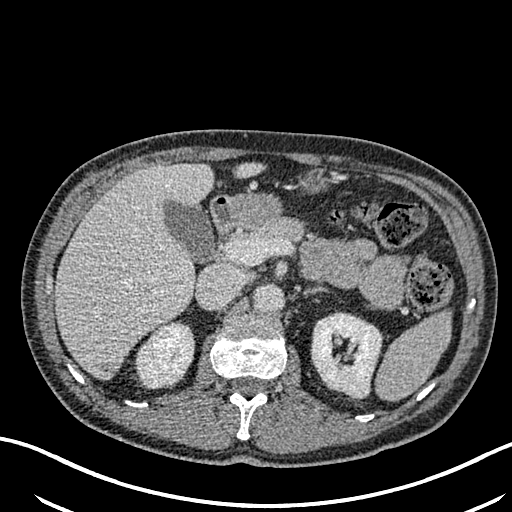
Computed tomography

liver_lesion:
  - (98, 362, 117, 374)
liver:
  - (56, 164, 212, 378)
  - (233, 163, 261, 177)
kidney:
  - (137, 324, 193, 384)
  - (312, 314, 380, 393)